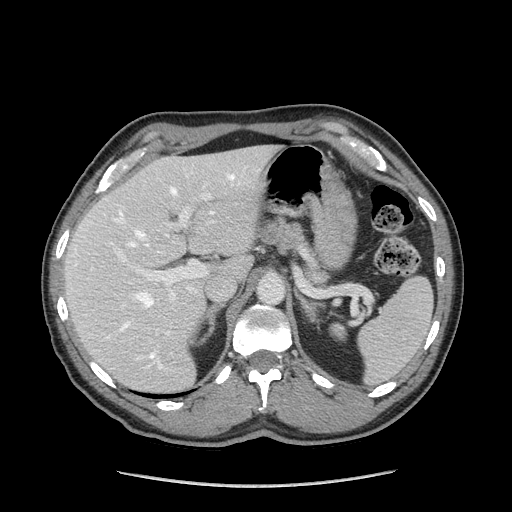 CT image
Pancreas — 258, 216, 330, 287.